Liver; CT; 512x512 px

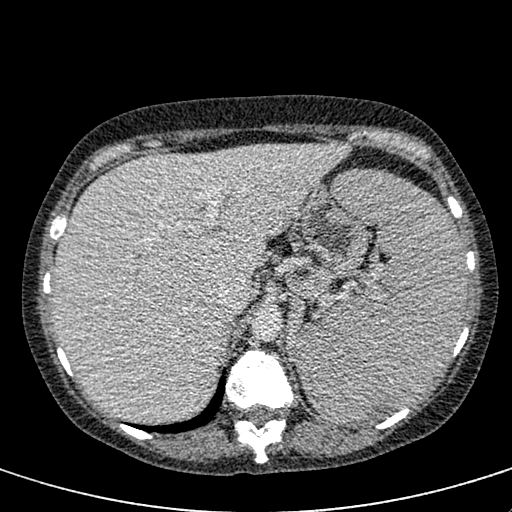
Liver — x1=53 y1=145 x2=352 y2=420.